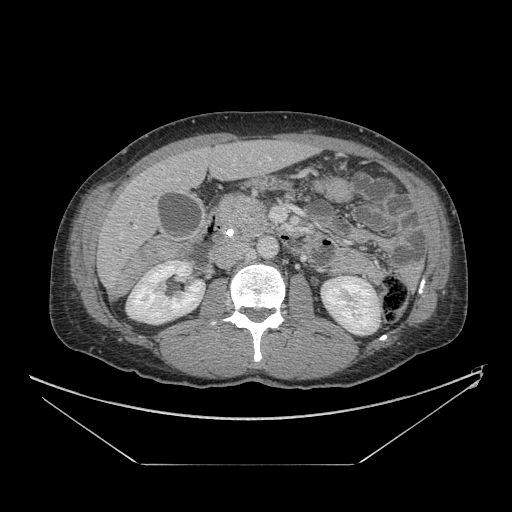 CT slice | Image size 512x512 | Abdomen
Pancreas — box(215, 192, 274, 243).